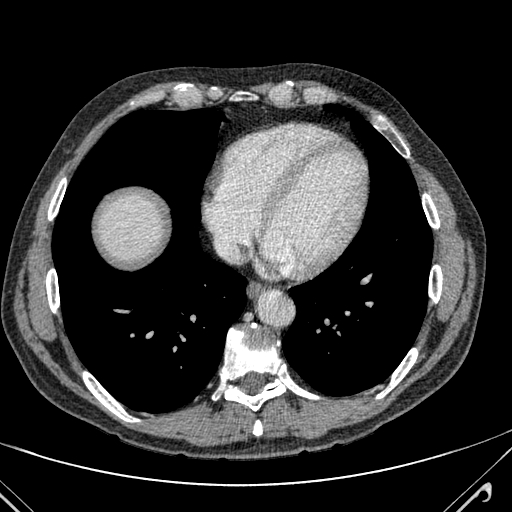 CT scan slice, 512x512 px
{
  "liver": [
    "103, 200, 159, 258"
  ]
}